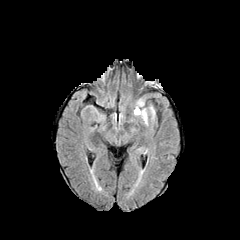
FLAIR magnetic resonance.
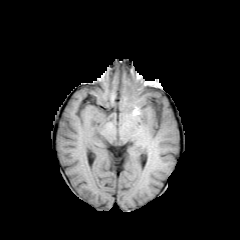
T1-weighted magnetic resonance.
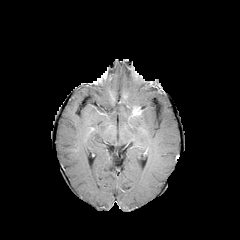
Same slice, post-contrast T1-weighted MR image.
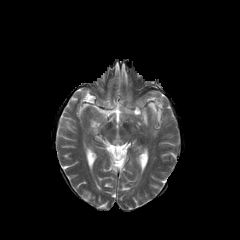
T2-weighted MR image of the same slice.
240x240, Brain
Enhancing tumor at 132,107,141,115.
Edema at 136,110,147,123.